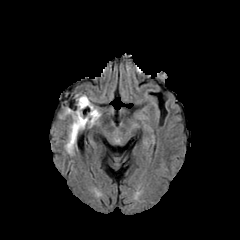
FLAIR MRI.
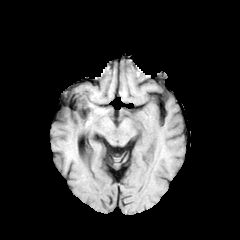
T1-weighted MRI of the same slice.
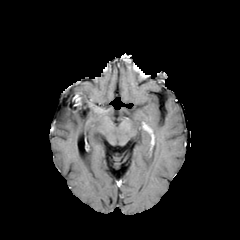
Post-contrast T1-weighted MRI of the same slice.
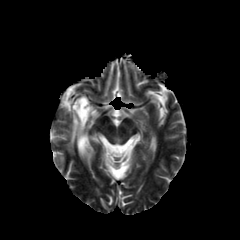
Same slice, T2-weighted MRI.
Head
Segmented structures:
• edema: l=62, t=94, r=101, b=153
• enhancing tumor: l=76, t=96, r=81, b=105